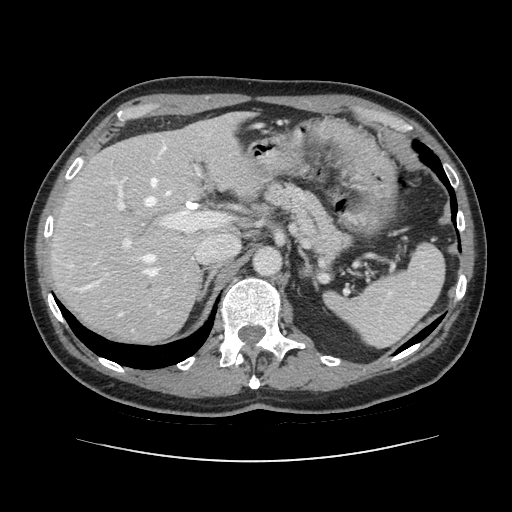

CT scan slice. 512x512 px.
Pancreas: box(265, 183, 351, 260).